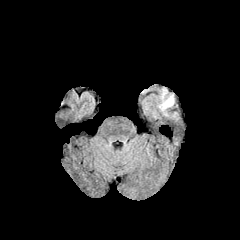
FLAIR MR image.
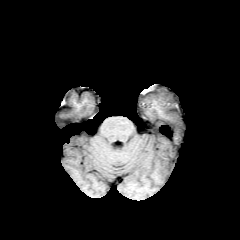
T1-weighted magnetic resonance of the same slice.
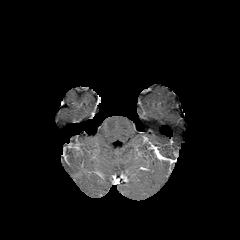
Same slice, post-contrast T1-weighted magnetic resonance.
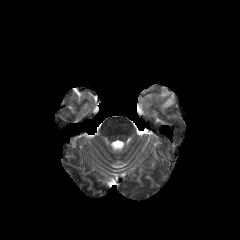
T2-weighted MR.
Head
{"edema": ["142, 88, 174, 118"]}